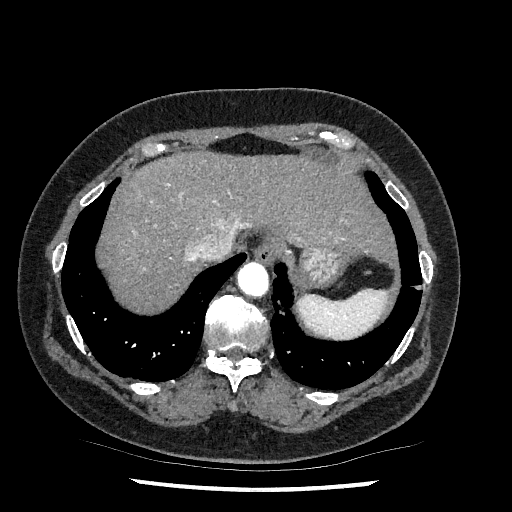

CT image
{"liver": ["(103,151,391,311)"]}